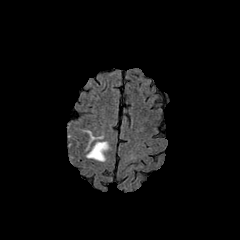
FLAIR MR.
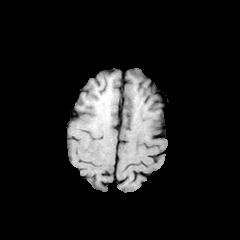
T1-weighted MRI.
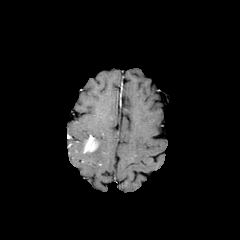
Post-contrast T1-weighted magnetic resonance of the same slice.
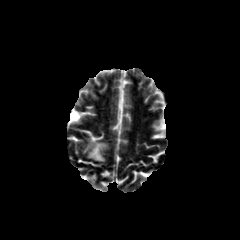
T2-weighted MR of the same slice.
240x240 px
Findings:
* edema: x1=78 y1=129 x2=109 y2=162
* enhancing tumor: x1=84 y1=135 x2=97 y2=151